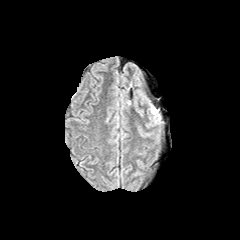
FLAIR MRI.
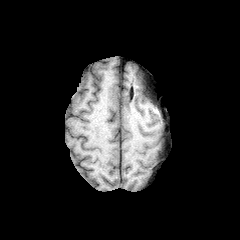
T1-weighted magnetic resonance.
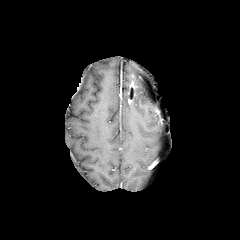
Post-contrast T1-weighted MRI.
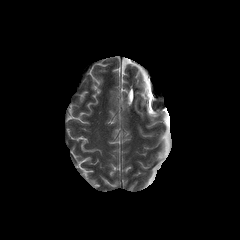
T2-weighted MRI.
Head
2 edema regions are located at l=138, t=92, r=148, b=104; l=147, t=108, r=161, b=126.